Brain; Slice index 113
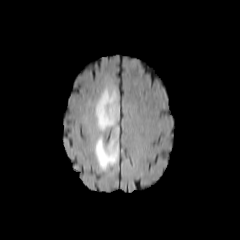
FLAIR MRI.
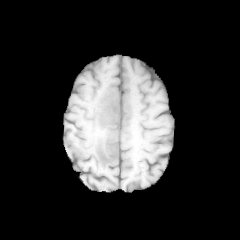
Same slice, T1-weighted MR.
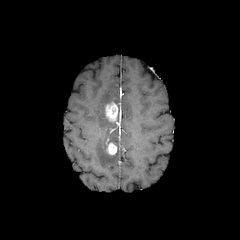
Post-contrast T1-weighted MR image of the same slice.
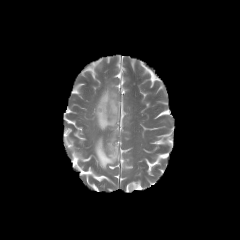
T2-weighted MR image.
{
  "edema": [
    "l=94, t=87, r=119, b=171"
  ],
  "enhancing_tumor": [
    "l=106, t=143, r=116, b=155",
    "l=104, t=100, r=118, b=123"
  ]
}